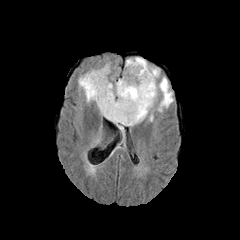
FLAIR MR image.
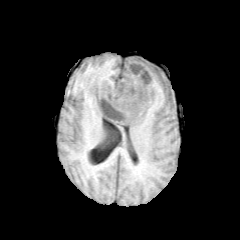
T1-weighted MRI.
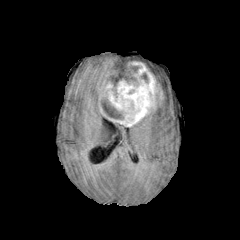
Post-contrast T1-weighted MRI of the same slice.
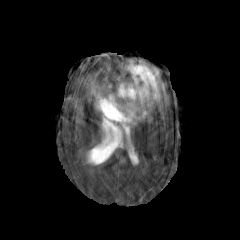
T2-weighted MRI.
Head
Enhancing tumor: [99, 61, 163, 126].
Non-enhancing tumor core: [130, 65, 141, 73], [141, 72, 148, 82], [102, 97, 123, 119].
Edema: [116, 124, 125, 146], [130, 107, 153, 127], [78, 63, 110, 116], [118, 57, 173, 113].